CT image | Slice index 439

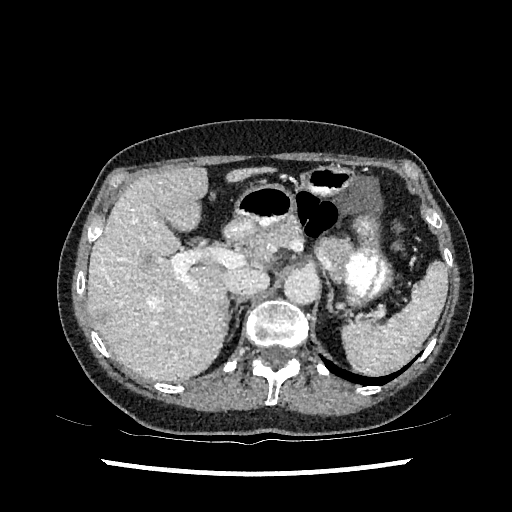 <segmentation>
  <liver>rect(88, 166, 225, 381); rect(229, 167, 274, 182)</liver>
  <liver_lesion>rect(139, 252, 154, 270); rect(91, 304, 109, 325)</liver_lesion>
</segmentation>